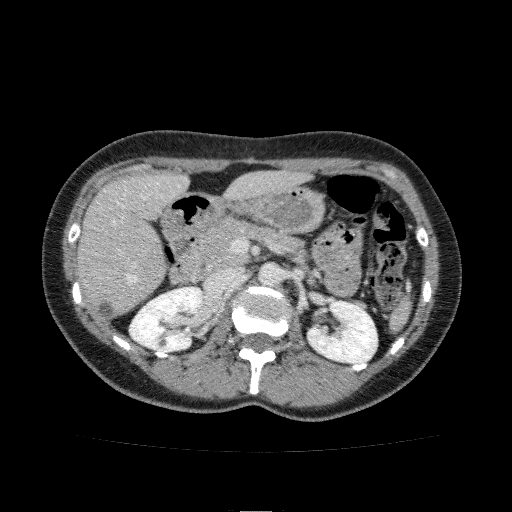

CT scan slice
Liver: bounding box [77,171,190,314], [221,171,313,200].
Kidney: bounding box [129,287,202,352], [308,301,377,364].